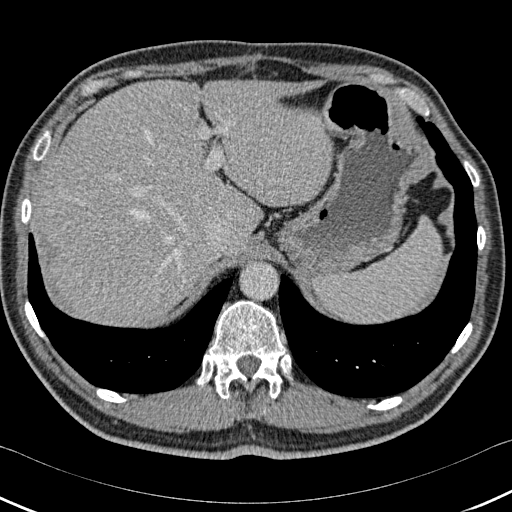

CT
2 lung regions appear at <box>27,233,237,394</box>, <box>278,116,477,400</box>. 2 liver regions are bounded by <box>302,80,322,90</box>, <box>40,80,333,326</box>. 9 bone regions are located at <box>477,226,485,249</box>, <box>97,389,126,402</box>, <box>452,323,472,353</box>, <box>367,397,401,410</box>, <box>21,199,31,223</box>, <box>464,161,479,186</box>, <box>33,131,50,160</box>, <box>25,301,43,336</box>, <box>197,301,290,398</box>.